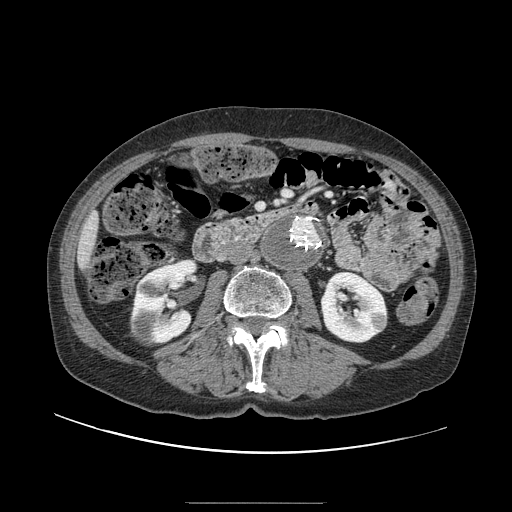
CT; 512x512
pancreas:
  - box(226, 220, 237, 227)